Slice index 106, Brain
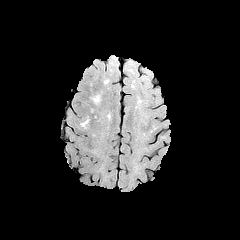
FLAIR MR image.
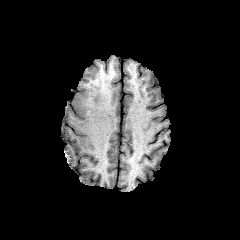
T1-weighted magnetic resonance.
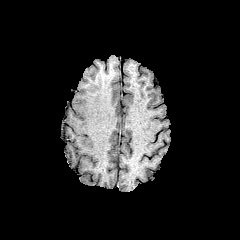
Post-contrast T1-weighted MRI.
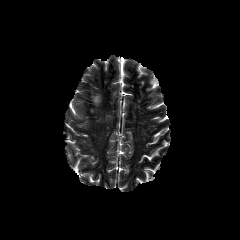
T2-weighted MR image.
{
  "edema": [
    "(left=90, top=92, right=101, bottom=104)"
  ]
}